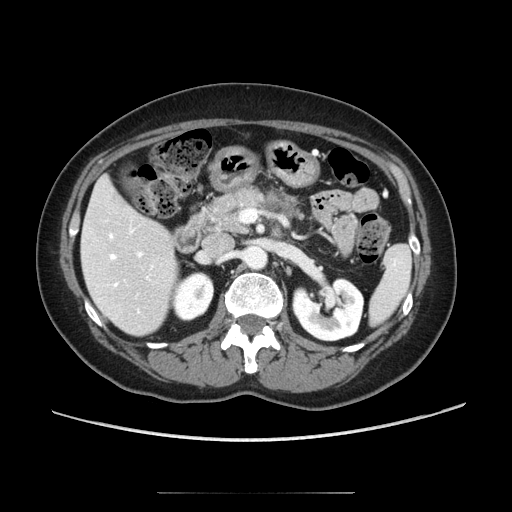
CT image. pancreas: 201, 187, 300, 232 | pancreatic tumor: 265, 191, 283, 205